Image size 512x512. CT scan slice. Slice 60 of 134. Liver.

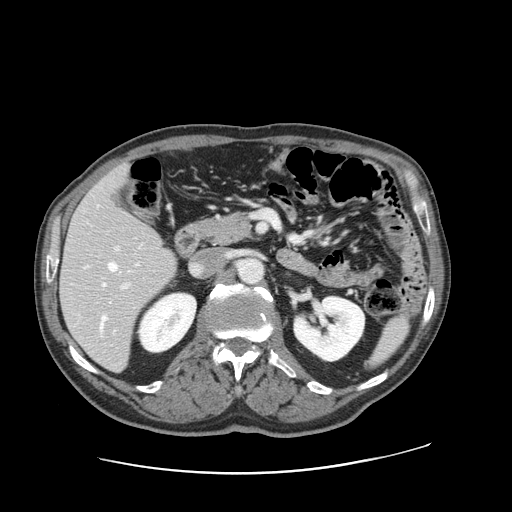

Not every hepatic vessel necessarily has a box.
6 hepatic vessel regions are bounded by 100,316,106,331; 103,283,105,285; 136,264,138,265; 115,248,118,250; 108,263,116,270; 122,284,128,287.